512x512 px, CT scan slice, Image width 381 mm 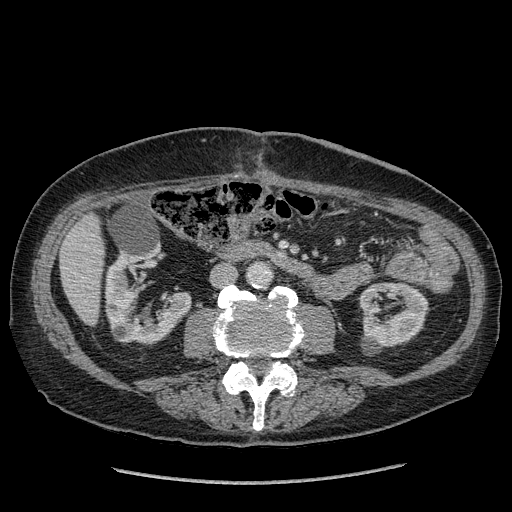

liver: (60,214,104,325) | kidney: (360,283,427,346), (105,253,190,342)